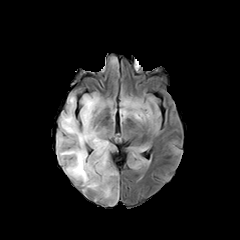
FLAIR magnetic resonance.
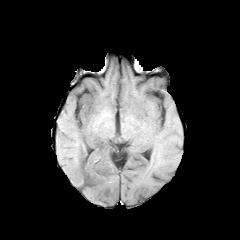
T1-weighted magnetic resonance.
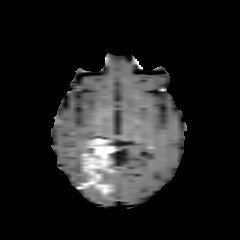
Post-contrast T1-weighted MRI of the same slice.
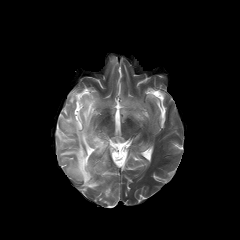
T2-weighted magnetic resonance.
240x240 px.
Enhancing tumor — (left=81, top=153, right=91, bottom=177), (left=90, top=138, right=115, bottom=169), (left=82, top=179, right=98, bottom=187).
Edema — (left=102, top=170, right=114, bottom=181), (left=132, top=108, right=148, bottom=119), (left=56, top=93, right=100, bottom=183).
Non-enhancing tumor core — (left=82, top=139, right=111, bottom=195).